CT slice

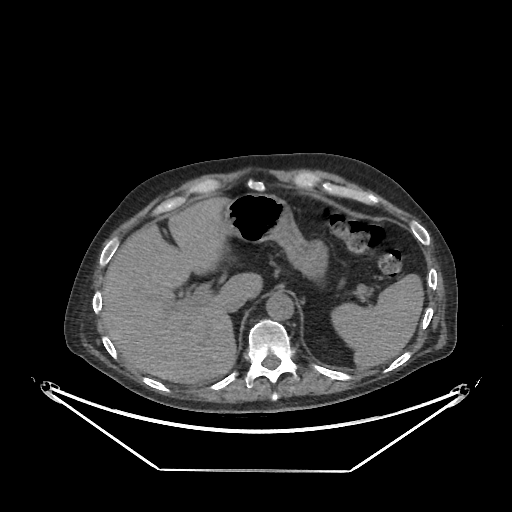
The liver is at 98, 198, 261, 383.